Image size 240x240, Slice 42/155, Head
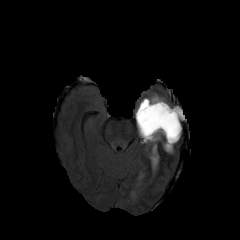
FLAIR MRI.
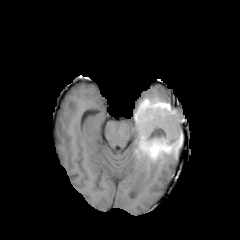
Same slice, T1-weighted MR image.
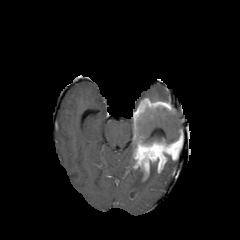
Post-contrast T1-weighted MR of the same slice.
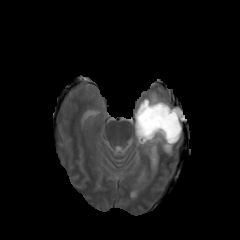
T2-weighted MR image.
Edema = bbox=[173, 106, 185, 127]; bbox=[148, 94, 166, 101].
Non-enhancing tumor core = bbox=[139, 156, 151, 170]; bbox=[133, 108, 181, 148].
Enhancing tumor = bbox=[134, 98, 175, 132]; bbox=[135, 129, 181, 164].